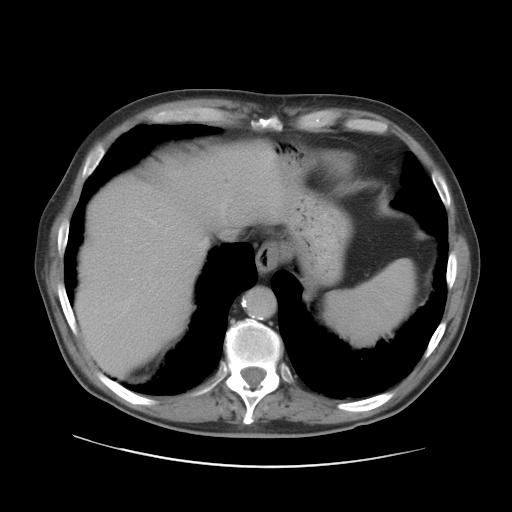

CT image
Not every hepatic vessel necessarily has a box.
7 hepatic vessel regions appear at {"x1": 221, "y1": 228, "x2": 235, "y2": 234}, {"x1": 123, "y1": 299, "x2": 130, "y2": 313}, {"x1": 153, "y1": 222, "x2": 155, "y2": 223}, {"x1": 143, "y1": 286, "x2": 144, "y2": 288}, {"x1": 220, "y1": 202, "x2": 226, "y2": 214}, {"x1": 137, "y1": 213, "x2": 140, "y2": 214}, {"x1": 147, "y1": 275, "x2": 150, "y2": 278}.